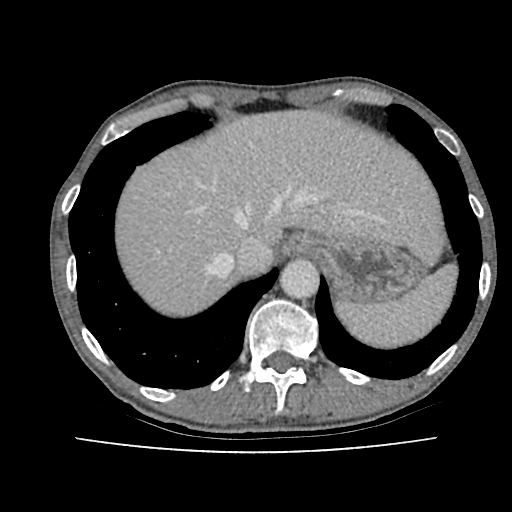

512x512. Liver. CT scan slice. liver:
  - <bbox>116, 111, 447, 315</bbox>